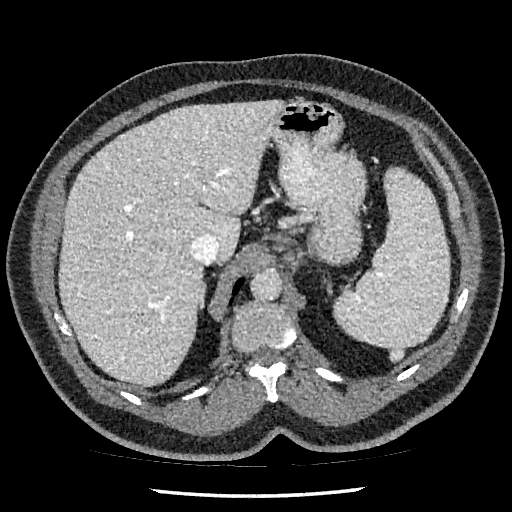

CT. 512x512. Liver. <segmentation>
  <liver>box=[59, 100, 282, 385]</liver>
</segmentation>